240x240 px; Head
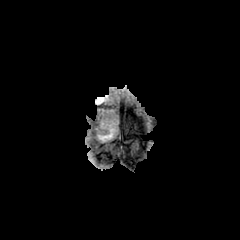
FLAIR magnetic resonance.
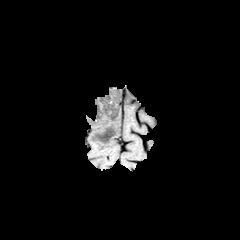
T1-weighted MRI.
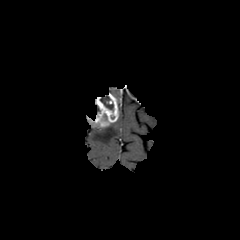
Post-contrast T1-weighted MR.
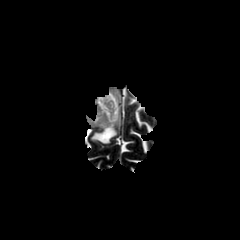
T2-weighted magnetic resonance.
{
  "enhancing_tumor": [
    "[86,93,119,129]"
  ],
  "edema": [
    "[93,123,116,143]"
  ],
  "non-enhancing_tumor_core": [
    "[100,95,109,104]"
  ]
}